Magnetic resonance

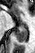

Anterior hippocampus at x1=20 y1=22 x2=26 y2=25.
Posterior hippocampus at x1=14 y1=26 x2=27 y2=42.